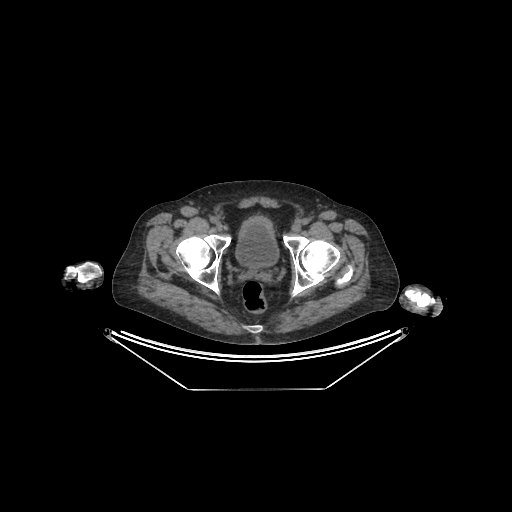

CT | Lower abdomen | 512x512
The urinary bladder is located at 235 213 279 272.